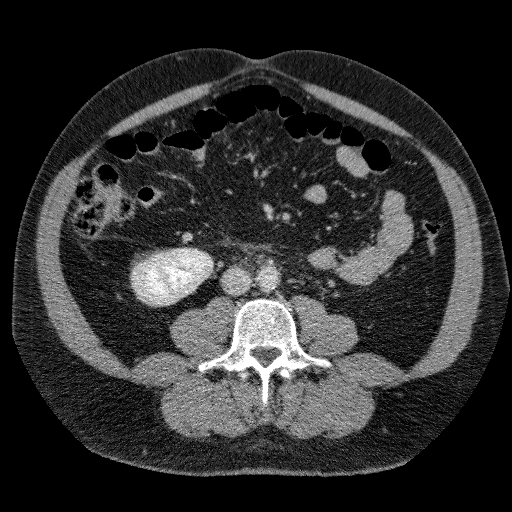
Image size 512x512. Computed tomography. Abdomen. Segmented structures:
- kidney: 132, 249, 212, 304